CT slice. Slice 81 of 241. Thorax.

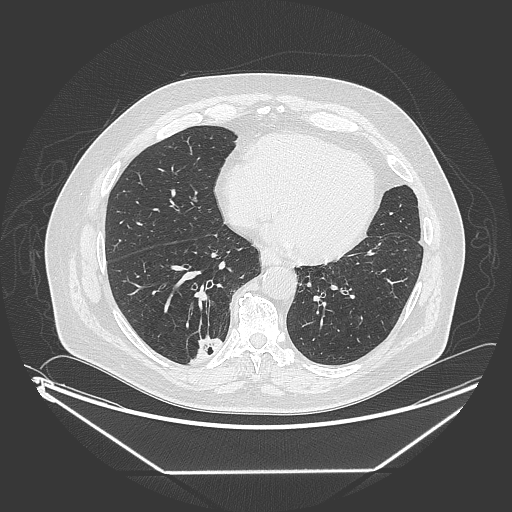
lung tumor: 187, 335, 222, 365